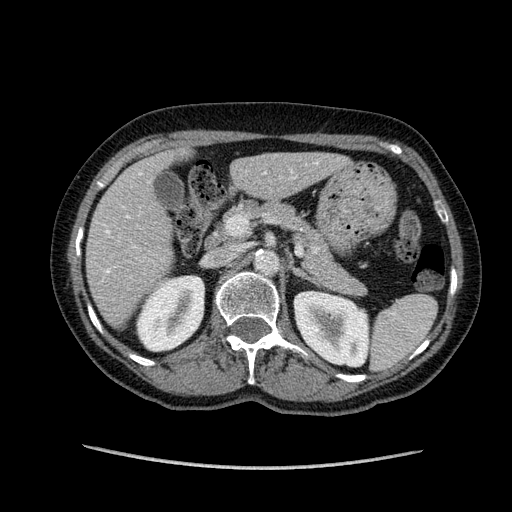 Image size 512x512 | Computed tomography

Annotated regions:
• kidney: 294:292:367:366, 138:276:203:350
• liver: 233:152:336:195, 87:155:174:314